CT scan slice. Abdomen.

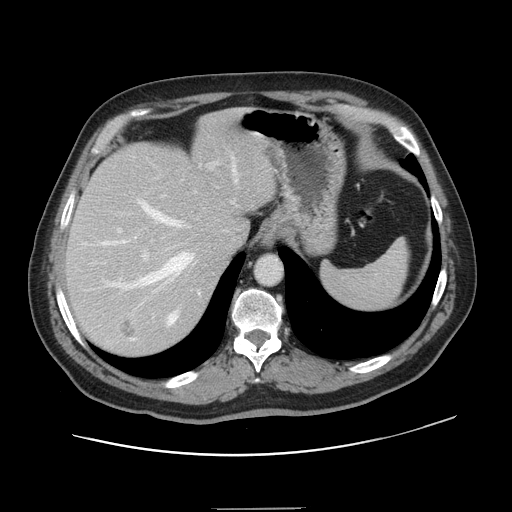 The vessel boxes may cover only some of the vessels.
Segmented structures:
- liver tumor: (left=167, top=161, right=179, bottom=173), (left=120, top=320, right=136, bottom=337)
- hepatic vessel: (left=99, top=240, right=127, bottom=244), (left=213, top=163, right=216, bottom=164), (left=233, top=158, right=236, bottom=182), (left=136, top=252, right=193, bottom=285), (left=143, top=253, right=147, bottom=259), (left=105, top=281, right=129, bottom=289), (left=168, top=311, right=177, bottom=324), (left=131, top=338, right=134, bottom=339), (left=118, top=228, right=121, bottom=232), (left=139, top=200, right=181, bottom=226)